Brain; Slice 133 of 155
FLAIR magnetic resonance.
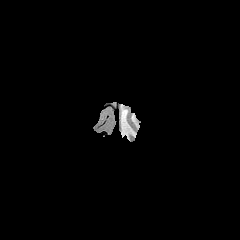
T1-weighted MRI.
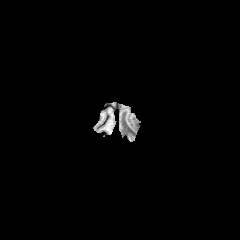
Post-contrast T1-weighted MR.
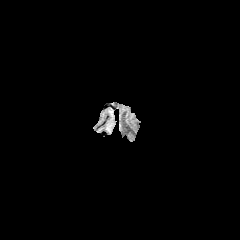
T2-weighted MR image.
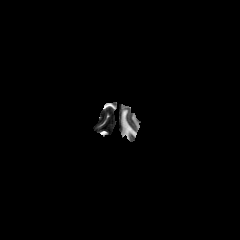
Edema: [120, 105, 138, 140].